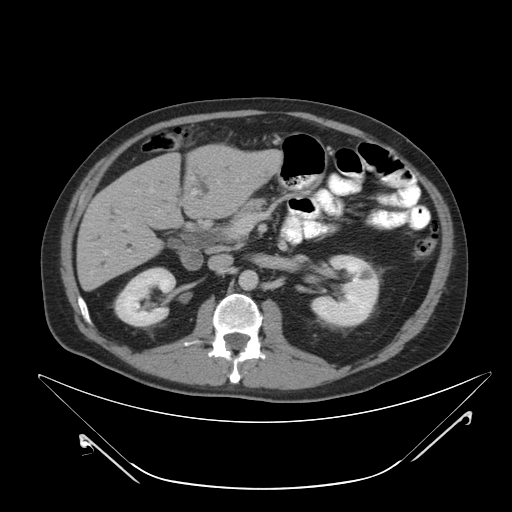
Image size 512x512. CT slice.
Segmented structures:
* pancreas: [238, 200, 263, 216]